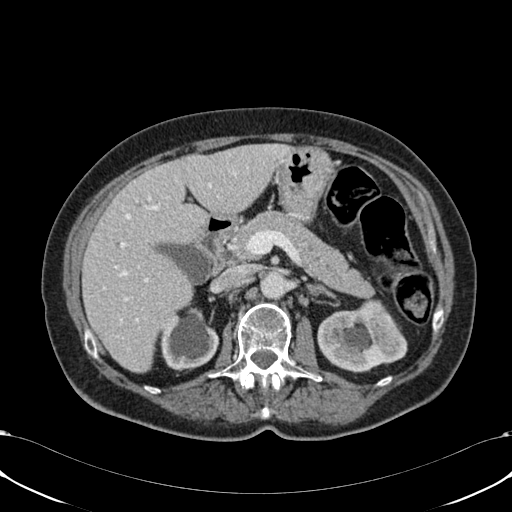 CT scan slice
Segmented structures:
- liver: (left=82, top=144, right=290, bottom=372)
- kidney: (left=161, top=300, right=218, bottom=369), (left=318, top=304, right=406, bottom=370)